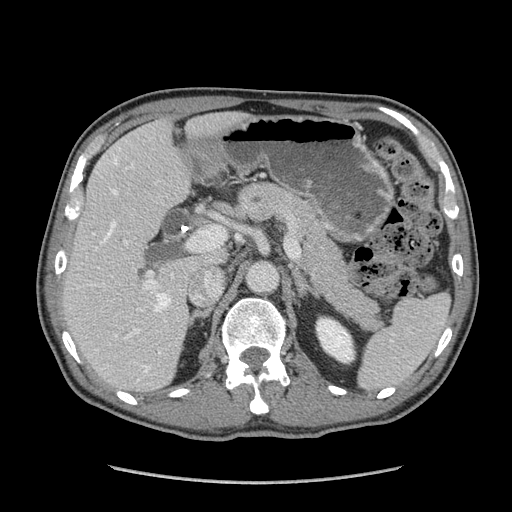

CT. Abdomen.

• pancreas: left=232, top=181, right=386, bottom=332